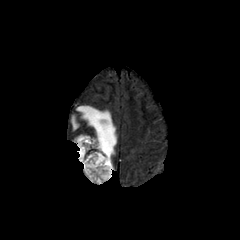
FLAIR MR image.
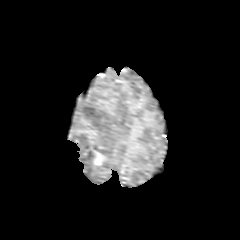
T1-weighted magnetic resonance.
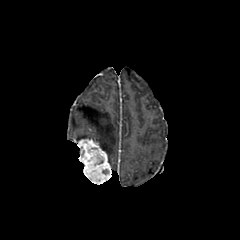
Post-contrast T1-weighted MRI.
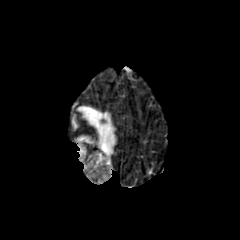
Same slice, T2-weighted MR.
<segmentation>
  <edema>[72,116,78,129], [76,106,117,163]</edema>
  <enhancing_tumor>[73,137,111,184]</enhancing_tumor>
</segmentation>